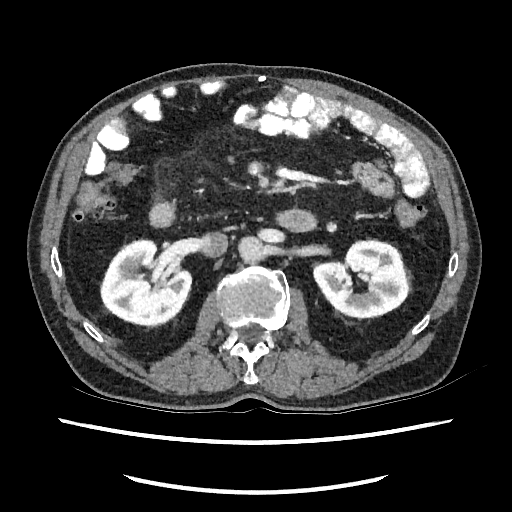 CT slice, Abdomen
{"kidney": ["[100,239,191,327]", "[313,240,410,318]"]}